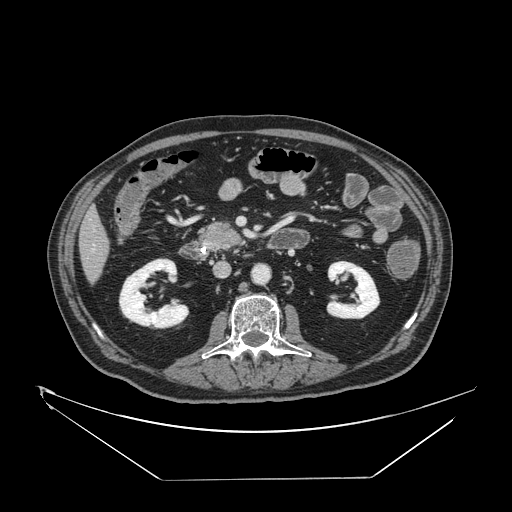 CT, Abdomen

* pancreas: (left=192, top=219, right=245, bottom=261)
* pancreatic tumor: (left=206, top=225, right=238, bottom=248)